Computed tomography; Slice 70/106 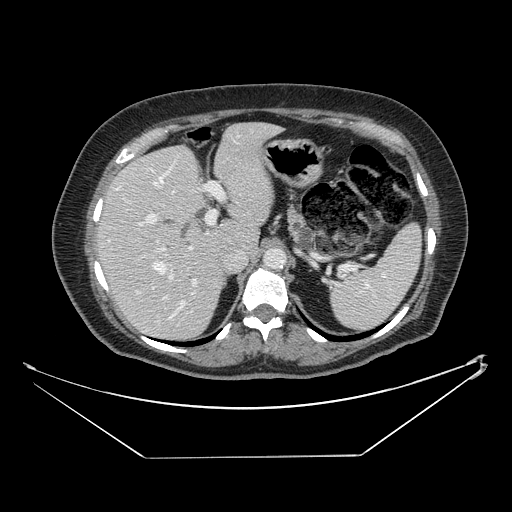
The pancreas is located at 286, 198, 313, 249.